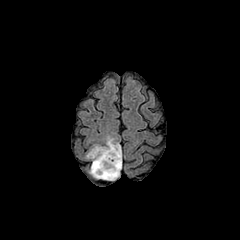
FLAIR MRI.
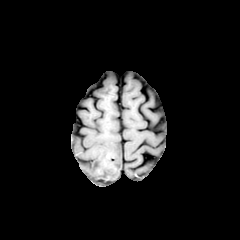
T1-weighted MRI of the same slice.
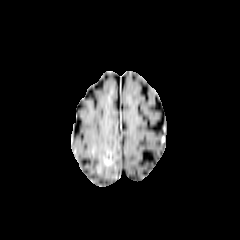
Post-contrast T1-weighted MRI.
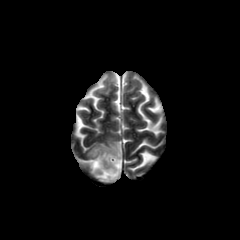
Same slice, T2-weighted MR image.
Brain. 240x240.
<segmentation>
  <non-enhancing_tumor_core>rect(92, 150, 119, 173)</non-enhancing_tumor_core>
  <edema>rect(87, 136, 121, 180)</edema>
</segmentation>